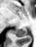

Medial temporal lobe. Magnetic resonance.

posterior_hippocampus:
  - 13:27:27:37